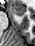
Magnetic resonance
{
  "anterior_hippocampus": [
    "11,5,26,15"
  ]
}